CT scan slice, Liver, Field of view 339x339 mm, Slice 280/696
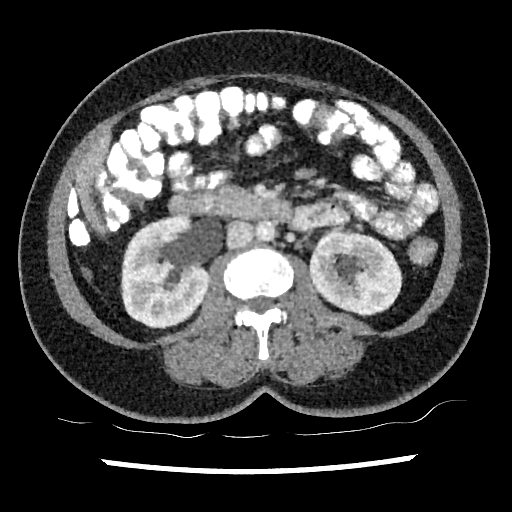
The liver is at [x1=76, y1=134, x2=110, y2=232]. 2 kidney regions are located at [x1=310, y1=232, x2=400, y2=314], [x1=122, y1=216, x2=208, y2=326].